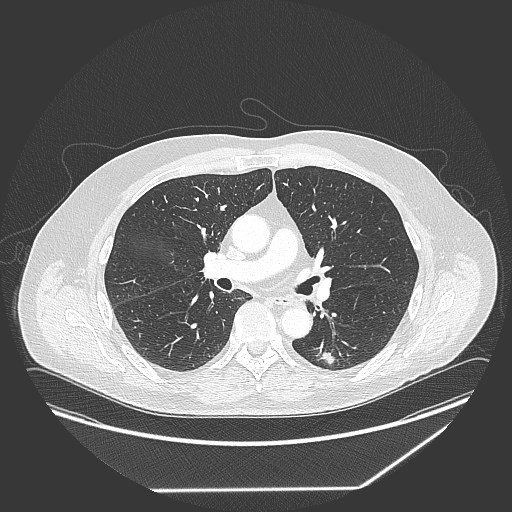
CT scan slice
lung tumor: left=316, top=351, right=335, bottom=366